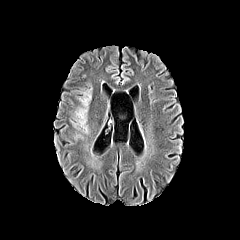
FLAIR magnetic resonance.
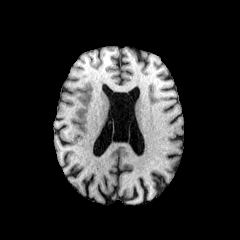
Same slice, T1-weighted MRI.
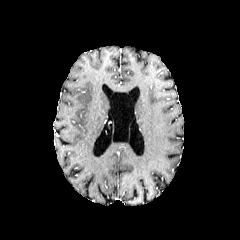
Post-contrast T1-weighted MR image.
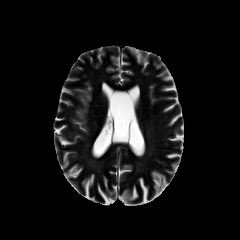
T2-weighted MRI.
* edema: box=[71, 88, 92, 133]